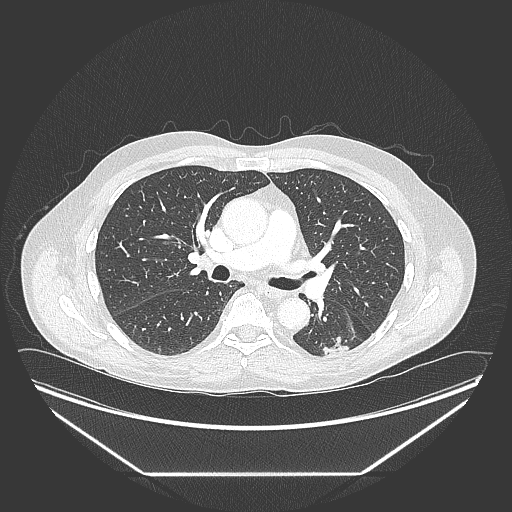
CT
<segmentation>
  <lung_tumor>319 336 350 355</lung_tumor>
</segmentation>